CT. 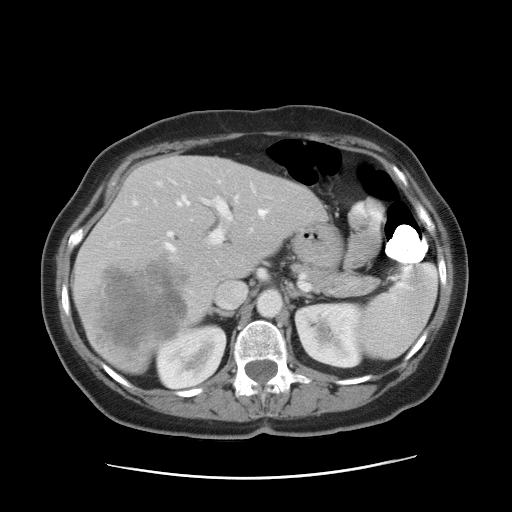
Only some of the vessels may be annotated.
Segmented structures:
- liver tumor: [84,255,192,364]
- hepatic vessel: [235,196,238,201], [166,244,174,250], [168,233,173,236], [218,181,220,183], [258,210,266,216], [203,197,231,220], [207,229,223,244], [157,182,160,185], [250,229,252,231], [178,197,189,205], [134,202,137,204]